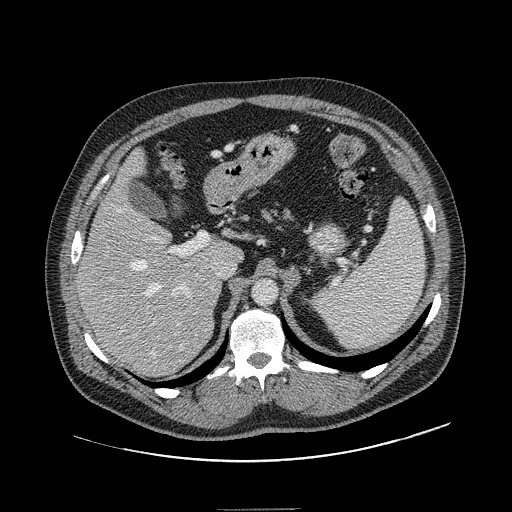 CT slice. Abdomen.

2 pancreas regions appear at [281,211,290,219], [262,208,276,220].